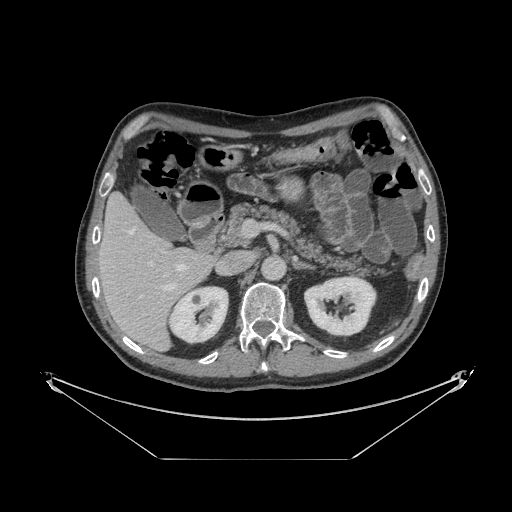

CT, 512x512 px
Pancreas at 223, 203, 385, 277.